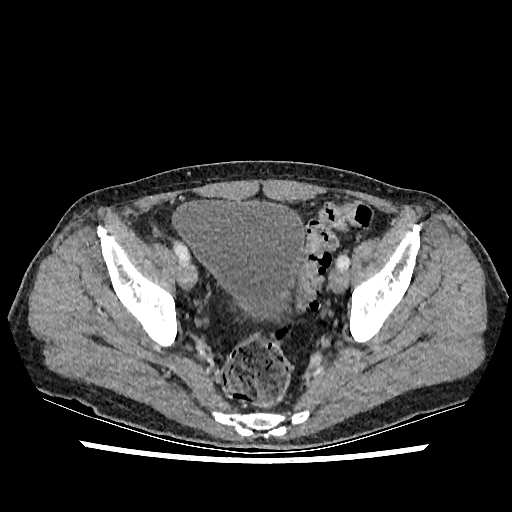 CT slice. Lower abdomen.
The urinary bladder is located at left=178, top=199, right=307, bottom=321.